CT slice | Lung | Field of view 360x360 mm | Image size 512x512

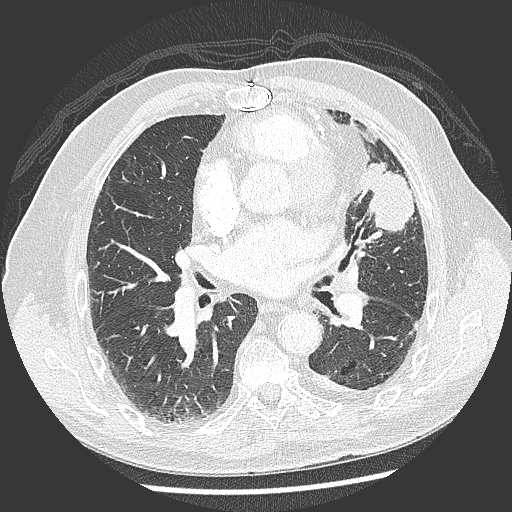
Lung tumor: box=[361, 161, 413, 231].